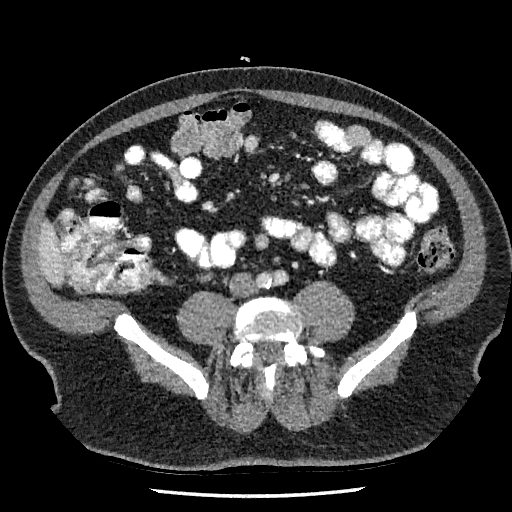
Liver. CT image.

<segmentation>
  <liver>left=39, top=221, right=64, bottom=285</liver>
</segmentation>